FLAIR MRI.
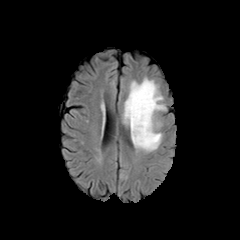
T1-weighted magnetic resonance.
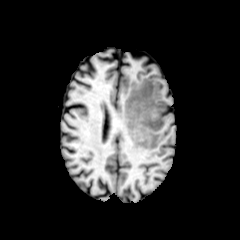
Post-contrast T1-weighted magnetic resonance.
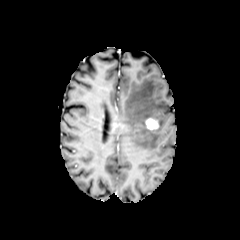
T2-weighted magnetic resonance.
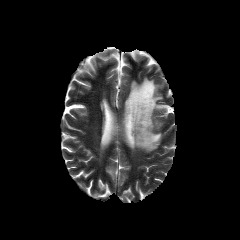
Head
Enhancing tumor at 145,118,158,129.
Edema at 124,78,166,151.